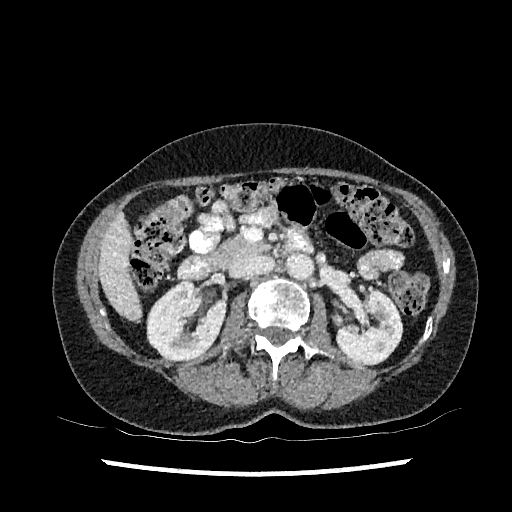

Abdomen | Computed tomography | Image size 512x512
Liver = (left=99, top=214, right=140, bottom=319).
Kidney = (left=147, top=281, right=225, bottom=360), (left=337, top=292, right=401, bottom=364).